FLAIR MR image.
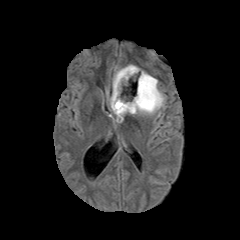
T1-weighted magnetic resonance.
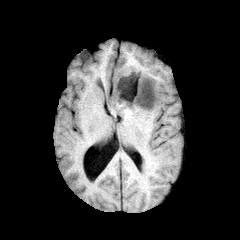
Post-contrast T1-weighted magnetic resonance.
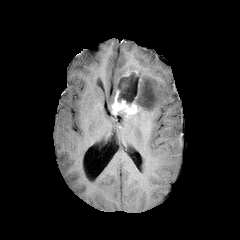
T2-weighted MR.
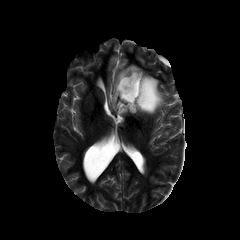
Head.
enhancing_tumor:
  - rect(111, 89, 139, 114)
edema:
  - rect(106, 64, 166, 115)
non-enhancing_tumor_core:
  - rect(120, 70, 141, 106)
  - rect(121, 75, 127, 85)